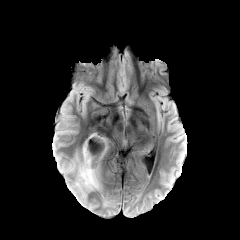
FLAIR magnetic resonance.
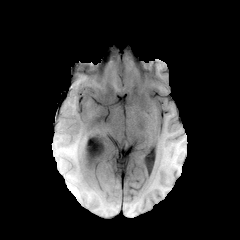
T1-weighted magnetic resonance.
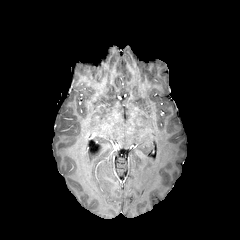
Post-contrast T1-weighted magnetic resonance of the same slice.
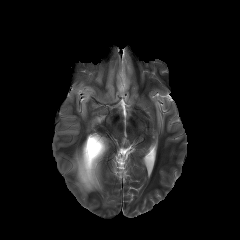
T2-weighted magnetic resonance.
Head.
Edema: bounding box 66 150 99 197.
Enhancing tumor: bounding box 78 146 93 185.
Non-enhancing tumor core: bounding box 86 150 94 164.